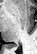
Magnetic resonance, Medial temporal lobe
The posterior hippocampus is located at 12 44 18 46.